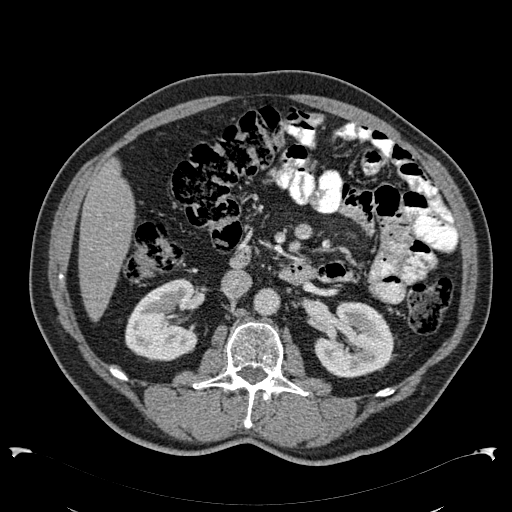

Computed tomography; Abdomen; 512x512
Kidney = <box>125,279,204,360</box>, <box>315,302,393,377</box>.
Liver = <box>78,157,135,320</box>.